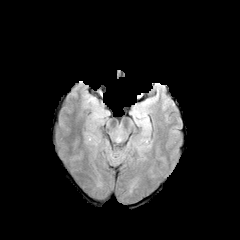
FLAIR MR.
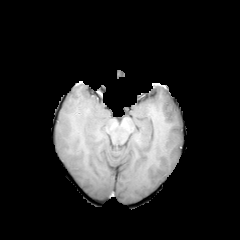
T1-weighted MRI of the same slice.
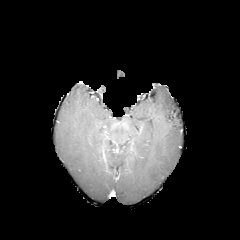
Post-contrast T1-weighted magnetic resonance of the same slice.
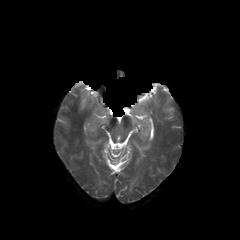
T2-weighted magnetic resonance of the same slice.
3 edema regions are bounded by x1=85, y1=135, x2=104, y2=150; x1=81, y1=90, x2=105, y2=136; x1=133, y1=99, x2=152, y2=135.